Computed tomography | Abdomen | Slice 33/155

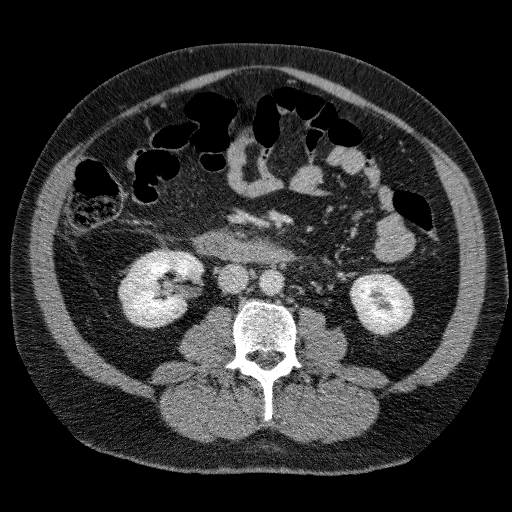

kidney:
  - [351,275,411,332]
  - [121,252,203,325]